Image width 382 mm; Slice 424/722; CT 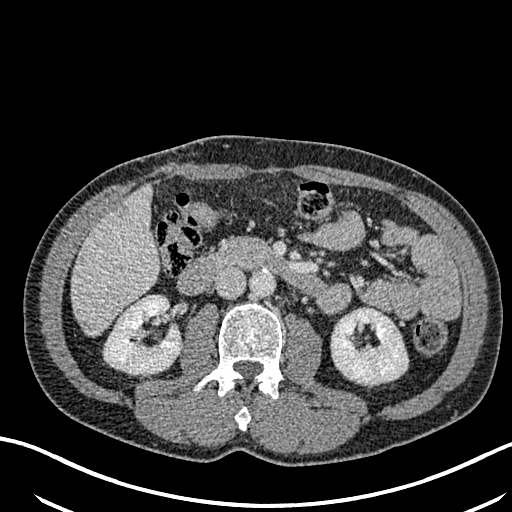
The liver is located at 71, 187, 156, 334. 3 focal liver lesion regions appear at 116, 205, 128, 217; 78, 319, 97, 333; 77, 254, 84, 265. 2 kidney regions are located at 331, 308, 407, 384; 105, 295, 180, 373.